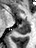 Magnetic resonance; Image size 36x48

The posterior hippocampus is bounded by (16,22,29,34). The anterior hippocampus lies within (22,20,26,21).